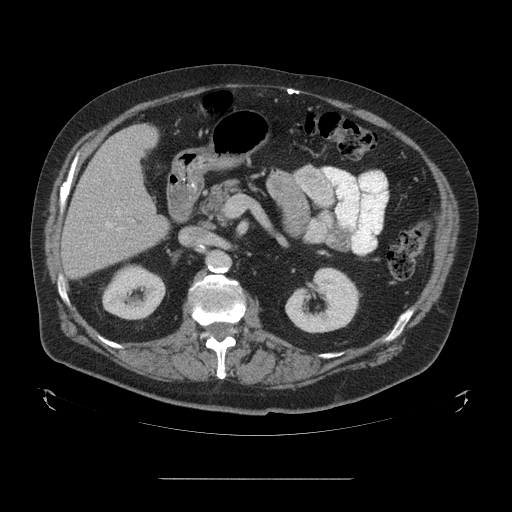
Liver; CT
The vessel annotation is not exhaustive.
7 hepatic vessel regions are bounded by <box>114,204,121,216</box>, <box>93,177,100,183</box>, <box>121,145,126,150</box>, <box>125,208,127,211</box>, <box>128,219,133,223</box>, <box>105,220,123,231</box>, <box>88,242,91,248</box>.